CT, 512x512, Abdomen, Slice 315 of 654 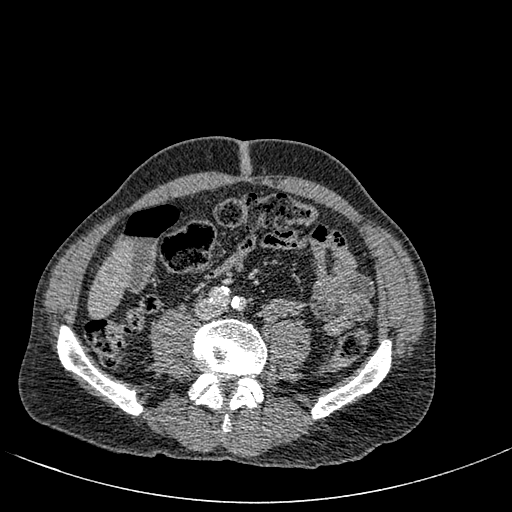

Liver at 89, 244, 132, 315.